Slice index 37, 240x240
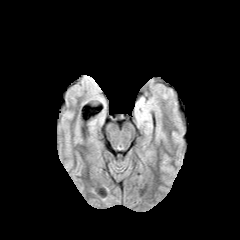
FLAIR MRI.
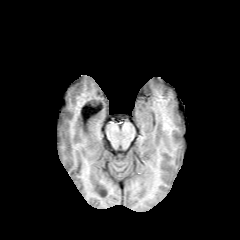
T1-weighted MRI of the same slice.
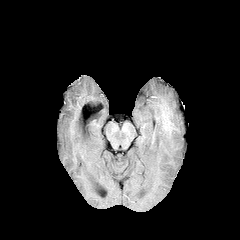
Same slice, post-contrast T1-weighted MR image.
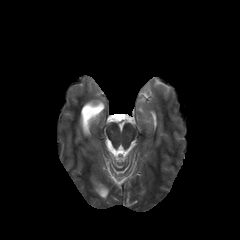
Same slice, T2-weighted MR image.
Edema at bbox=[136, 95, 146, 106].